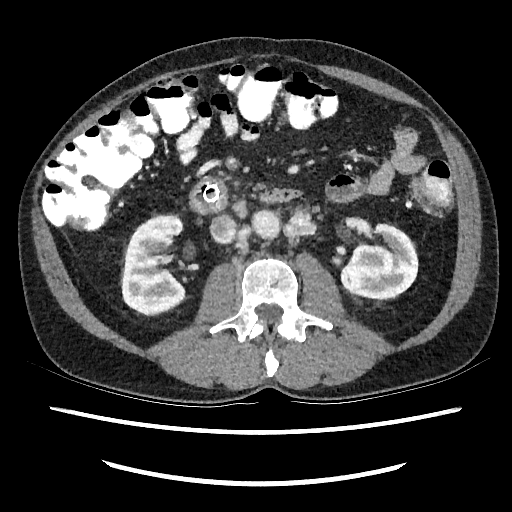
CT scan slice; 512x512 px
<segmentation>
  <kidney>box=[341, 224, 417, 298]; box=[122, 216, 187, 313]</kidney>
</segmentation>